FLAIR MR image.
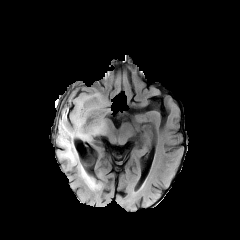
T1-weighted magnetic resonance.
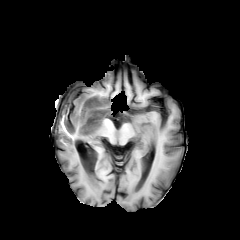
Post-contrast T1-weighted MRI.
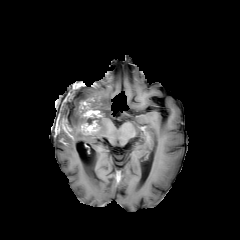
T2-weighted magnetic resonance.
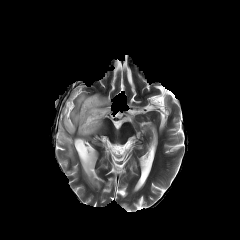
<segmentation>
  <enhancing_tumor>(80, 98, 101, 117), (62, 118, 72, 133), (80, 120, 98, 134)</enhancing_tumor>
  <edema>(58, 90, 98, 141), (96, 99, 104, 111), (56, 132, 100, 189)</edema>
  <non-enhancing_tumor_core>(56, 116, 63, 136), (90, 98, 97, 109), (80, 107, 101, 124)</non-enhancing_tumor_core>
</segmentation>